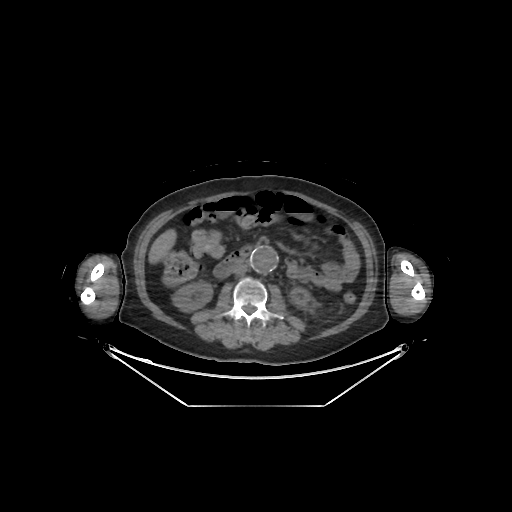

CT, Abdomen
* bone: (left=229, top=278, right=269, bottom=339), (left=401, top=259, right=424, bottom=301), (left=81, top=263, right=104, bottom=304)
* kidney: (left=289, top=286, right=317, bottom=313), (left=172, top=280, right=213, bottom=312)
* liver: (left=149, top=230, right=175, bottom=261)